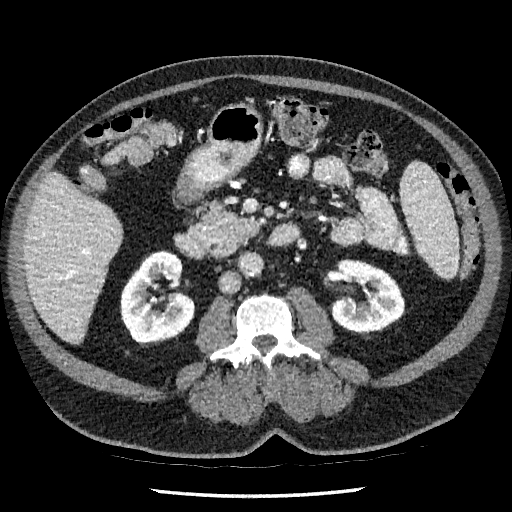 Computed tomography | Image size 512x512 | Abdomen
2 kidney regions are bounded by x1=329 y1=260 x2=403 y2=331, x1=121 y1=252 x2=193 y2=341. 2 liver regions appear at x1=104 y1=144 x2=129 y2=163, x1=24 y1=173 x2=122 y2=343.